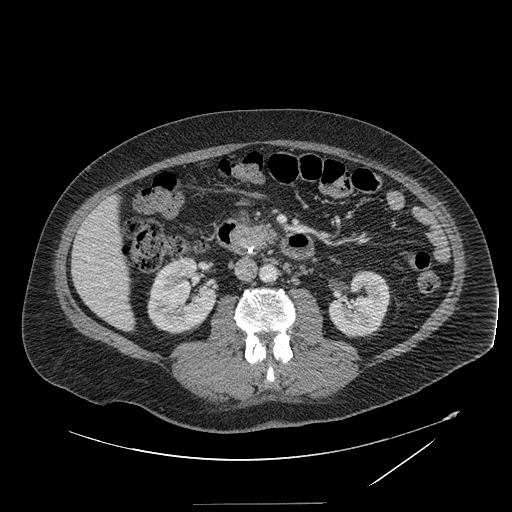 CT, Image size 512x512
The pancreatic tumor is bounded by 238, 226, 265, 248. The pancreas is at 233, 211, 278, 247.